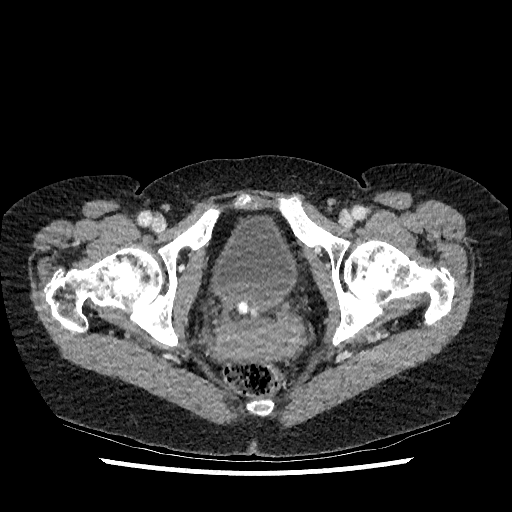

CT slice
urinary_bladder:
  - [x1=211, y1=213, x2=299, y2=297]